Brain | Slice index 22
FLAIR MR.
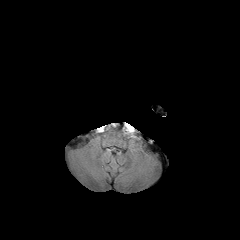
T1-weighted MRI.
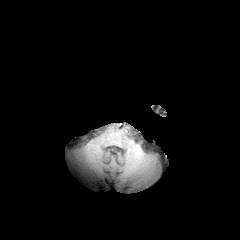
Post-contrast T1-weighted magnetic resonance.
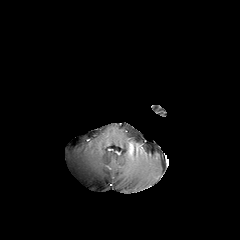
T2-weighted MRI.
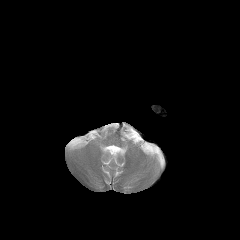
<segmentation>
  <edema><box>124,128,135,140</box>, <box>106,148,119,156</box></edema>
</segmentation>